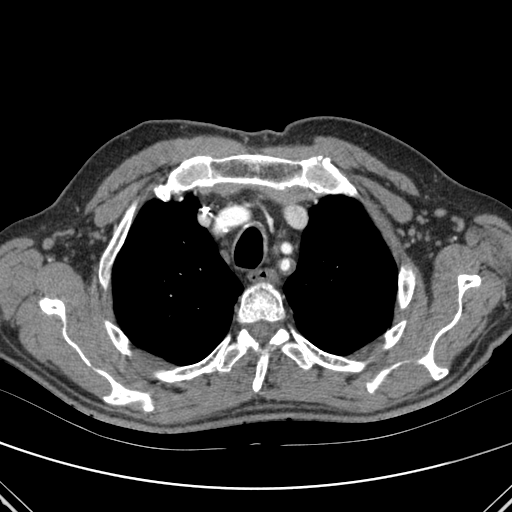 Chest | Computed tomography
<segmentation>
  <bone>154,328,365,391; 366,368,389,392; 238,283,283,323; 104,321,130,355; 154,154,356,200; 384,320,406,348; 398,266,415,308; 97,369,153,411; 99,202,135,288; 419,274,480,379; 39,297,89,365</bone>
  <lung>112,194,243,365; 283,195,397,355</lung>
</segmentation>